Slice index 585, Computed tomography, Image width 403 mm
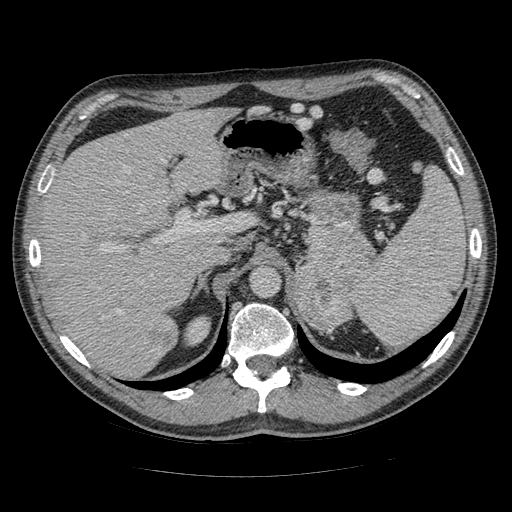
Pancreas — x1=292 y1=274 x2=296 y2=305, x1=302 y1=225 x2=373 y2=287.
Pancreatic tumor — x1=295 y1=267 x2=352 y2=329.